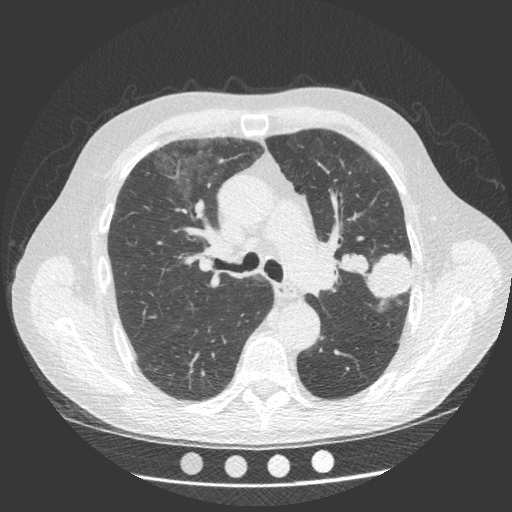 Lung, CT slice
The lung tumor lies within region(337, 252, 412, 312).